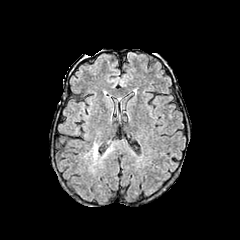
FLAIR magnetic resonance.
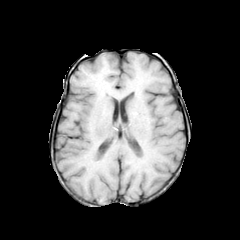
T1-weighted MRI.
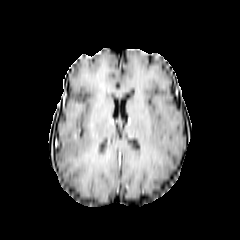
Post-contrast T1-weighted MR image.
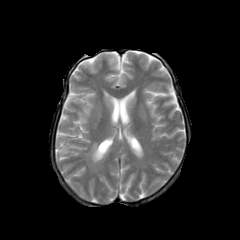
T2-weighted MR image.
Image size 240x240
Edema — (85, 141, 116, 167).
Non-enhancing tumor core — (92, 148, 102, 161).